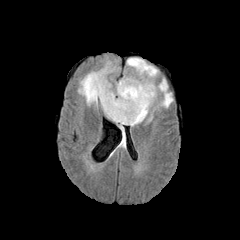
FLAIR MRI.
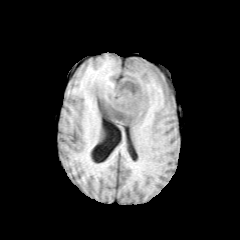
T1-weighted magnetic resonance of the same slice.
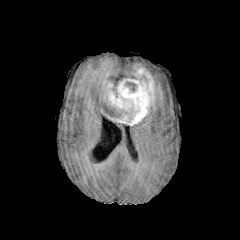
Post-contrast T1-weighted MR image.
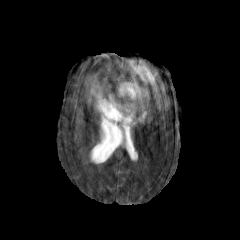
T2-weighted MR.
Head
2 enhancing tumor regions appear at x1=100 y1=109 x2=117 y2=121, x1=107 y1=63 x2=156 y2=125. 4 edema regions are bounded by x1=116 y1=119 x2=125 y2=147, x1=131 y1=113 x2=152 y2=127, x1=77 y1=61 x2=115 y2=111, x1=124 y1=57 x2=173 y2=110. 2 non-enhancing tumor core regions are bounded by x1=103 y1=104 x2=122 y2=118, x1=126 y1=83 x2=136 y2=92.